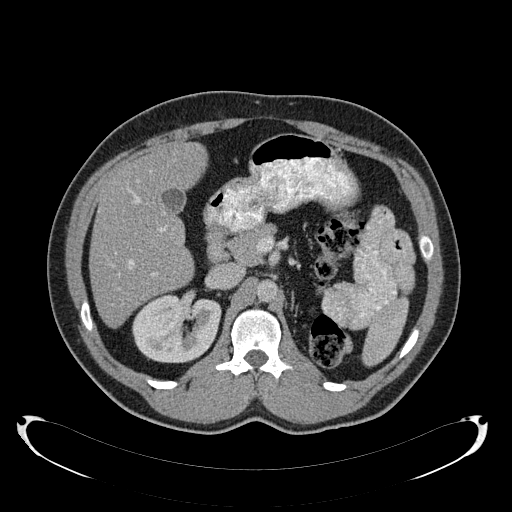 CT slice
• kidney: bbox=[133, 293, 220, 362]
• liver: bbox=[89, 143, 205, 326]